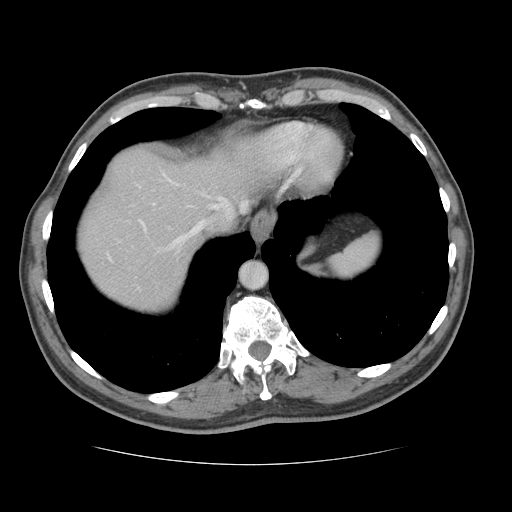 Image size 512x512, CT
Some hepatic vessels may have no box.
Hepatic vessel — [163, 173, 176, 183], [241, 201, 245, 208], [218, 197, 228, 204], [139, 219, 143, 226], [107, 253, 110, 259], [213, 205, 219, 208], [173, 221, 202, 244].